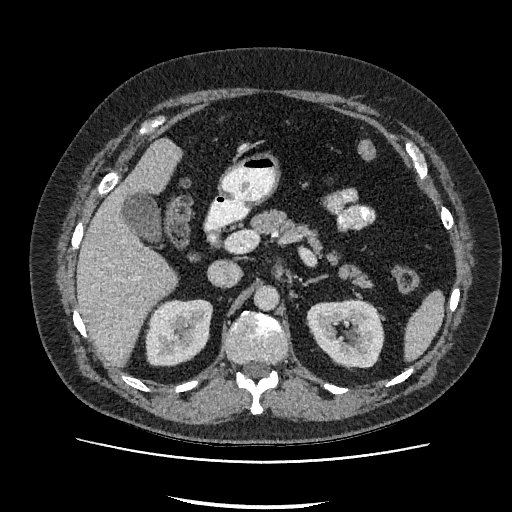
CT slice. Image size 512x512. Liver. Segmented structures:
• liver: rect(77, 139, 180, 367)
• kidney: rect(147, 300, 211, 364); rect(308, 301, 382, 366)